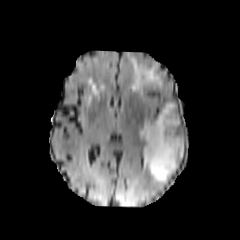
FLAIR MR.
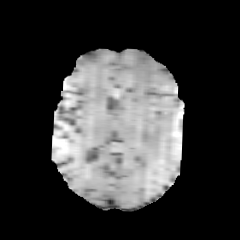
T1-weighted MR.
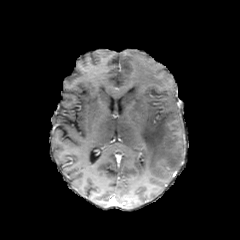
Same slice, post-contrast T1-weighted MR.
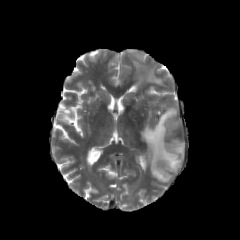
T2-weighted magnetic resonance.
240x240 px.
Annotated regions:
* edema: (x1=128, y1=54, x2=164, y2=93), (x1=137, y1=104, x2=183, y2=181)